CT image

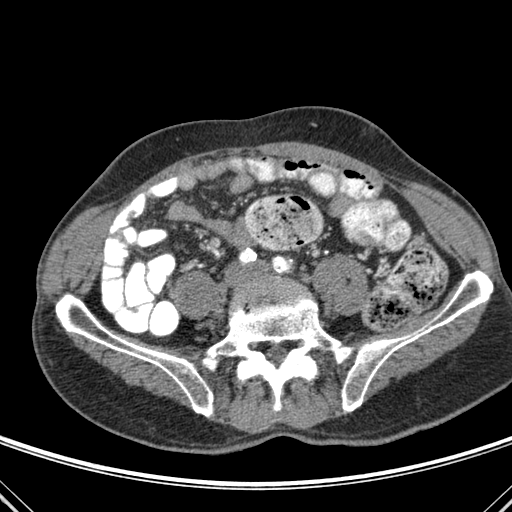

The bone is located at bbox=[56, 270, 492, 416].